FLAIR MRI.
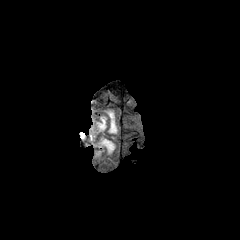
T1-weighted magnetic resonance.
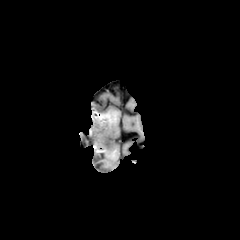
Post-contrast T1-weighted MRI.
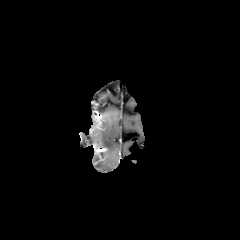
T2-weighted MR image.
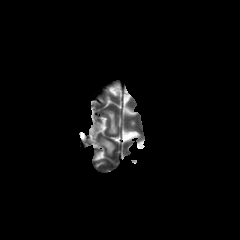
Brain
edema:
  - left=89, top=111, right=116, bottom=156
enhancing_tumor:
  - left=90, top=116, right=103, bottom=131